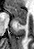

34x49, Medial temporal lobe, MR image
Anterior hippocampus at rect(8, 6, 26, 20).
Posterior hippocampus at rect(18, 20, 25, 25).